FLAIR MRI.
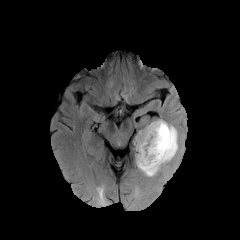
T1-weighted MR image.
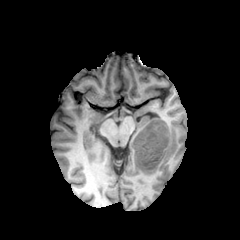
Post-contrast T1-weighted MRI.
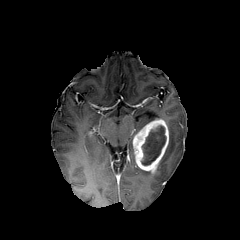
T2-weighted MR image.
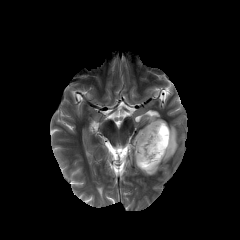
non-enhancing_tumor_core:
  - [x1=141, y1=125, x2=166, y2=165]
enhancing_tumor:
  - [x1=133, y1=119, x2=169, y2=173]
edema:
  - [x1=136, y1=164, x2=154, y2=177]
  - [x1=156, y1=121, x2=178, y2=172]